FLAIR MRI.
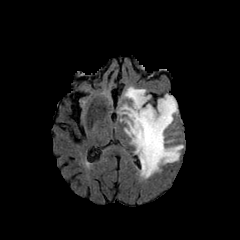
T1-weighted magnetic resonance.
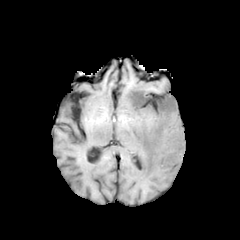
Post-contrast T1-weighted magnetic resonance.
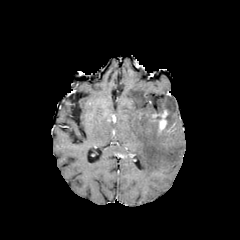
T2-weighted magnetic resonance.
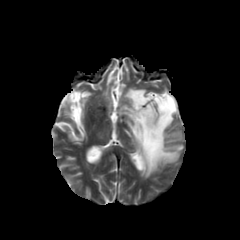
Brain.
Findings:
* enhancing tumor: bbox=[152, 109, 167, 131]
* edema: bbox=[116, 86, 183, 178]